512x512. Slice 438/811. Abdomen. CT image.

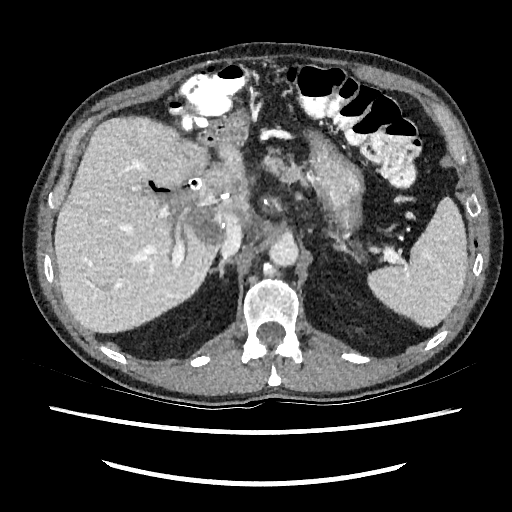 {"hepatic_lesion": ["[99, 285, 109, 291]", "[157, 155, 250, 244]"], "liver": ["[188, 178, 201, 189]", "[54, 117, 219, 332]", "[214, 144, 243, 172]"]}